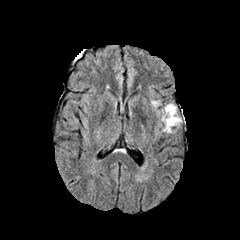
FLAIR MR.
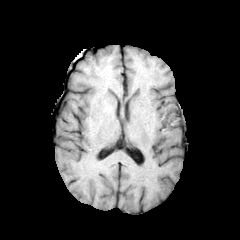
T1-weighted MRI.
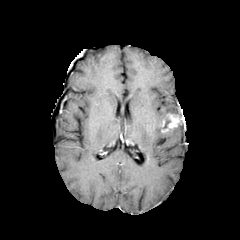
Post-contrast T1-weighted MR.
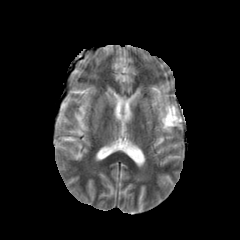
T2-weighted MRI of the same slice.
Head
{"enhancing_tumor": ["region(163, 113, 183, 131)"], "edema": ["region(158, 103, 181, 121)", "region(167, 126, 179, 135)", "region(151, 100, 161, 107)"], "non-enhancing_tumor_core": ["region(162, 116, 170, 129)"]}